FLAIR MR image.
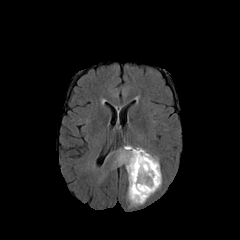
T1-weighted magnetic resonance.
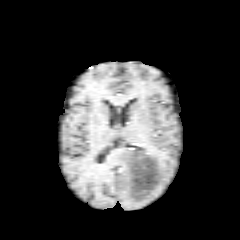
Post-contrast T1-weighted MRI.
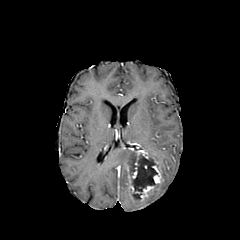
T2-weighted MR.
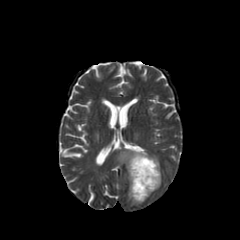
Edema — (x1=115, y1=146, x2=135, y2=165), (x1=127, y1=147, x2=162, y2=206).
Enhancing tumor — (x1=152, y1=162, x2=160, y2=184), (x1=132, y1=149, x2=148, y2=178), (x1=140, y1=185, x2=155, y2=200).
Non-enhancing tumor core — (x1=125, y1=151, x2=157, y2=202).